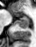

Medial temporal lobe. MRI.

2 anterior hippocampus regions are located at left=16, top=14, right=18, bottom=16; left=23, top=16, right=26, bottom=16. The posterior hippocampus is at left=16, top=17, right=29, bottom=28.